Slice 75 of 155. Brain. 240x240 px.
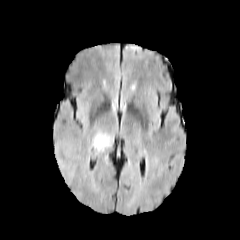
FLAIR magnetic resonance.
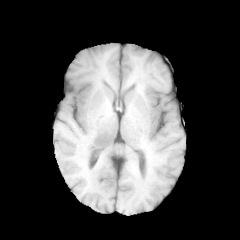
T1-weighted MR.
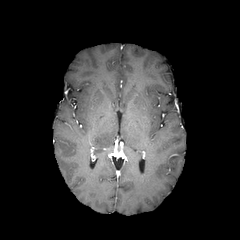
Post-contrast T1-weighted MR of the same slice.
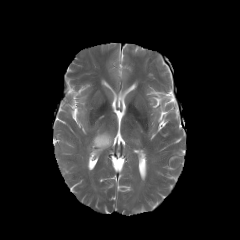
T2-weighted MRI.
Edema: bounding box box=[93, 133, 110, 150].